512x512 px. CT scan slice. Field of view 400 mm wide, 0.80 mm slice spacing. Slice 338 of 836.

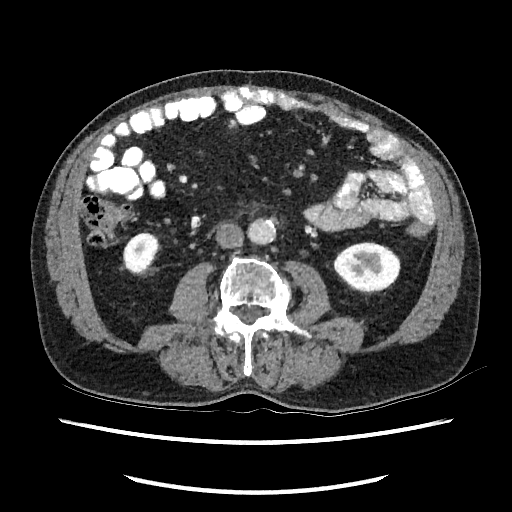

Segmented structures:
* kidney: (334,242,399,291), (123,233,158,273)